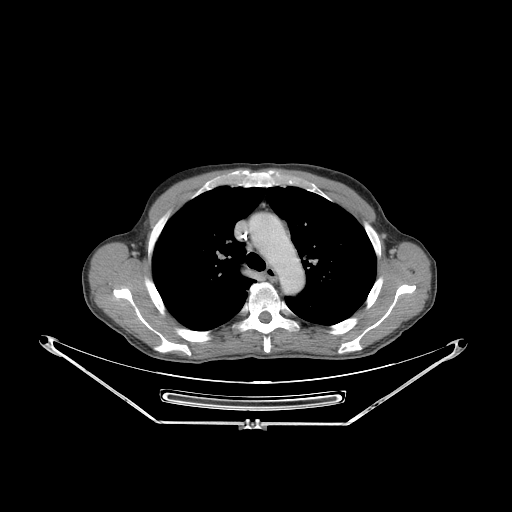

CT; Chest; 512x512
lung:
  - x1=152, y1=185, x2=376, y2=330
bone:
  - x1=242, y1=283, x2=298, y2=352
  - x1=366, y1=224, x2=380, y2=254
  - x1=339, y1=285, x2=415, y2=352
  - x1=113, y1=288, x2=190, y2=354
  - x1=177, y1=329, x2=209, y2=341
  - x1=149, y1=217, x2=164, y2=251
  - x1=243, y1=171, x2=272, y2=186
  - x1=367, y1=278, x2=382, y2=307
  - x1=145, y1=279, x2=163, y2=313
  - x1=331, y1=318, x2=356, y2=333